FLAIR magnetic resonance.
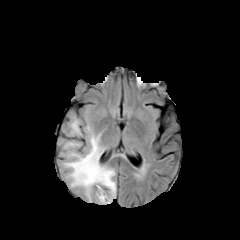
T1-weighted MRI.
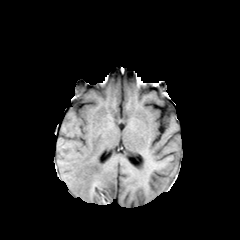
Post-contrast T1-weighted MR image.
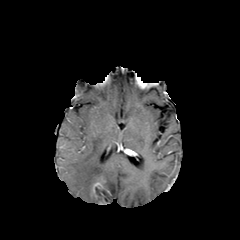
T2-weighted MR image.
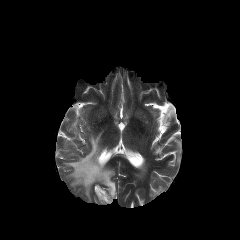
Head.
Annotated regions:
• edema: 62, 118, 116, 203